FLAIR MRI.
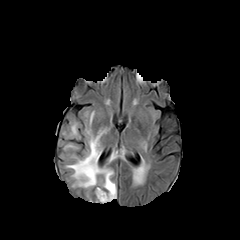
T1-weighted MR image.
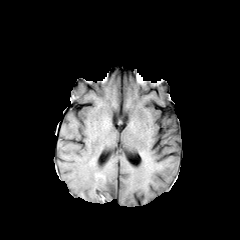
Post-contrast T1-weighted MR image.
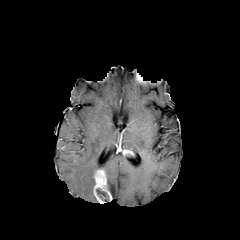
T2-weighted magnetic resonance.
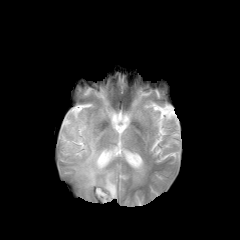
The non-enhancing tumor core appears at bbox(95, 178, 113, 201). The edema is bounded by bbox(62, 122, 123, 201). The enhancing tumor is located at bbox(95, 169, 106, 189).